CT, Slice 197 of 276, Field of view 343x343 mm
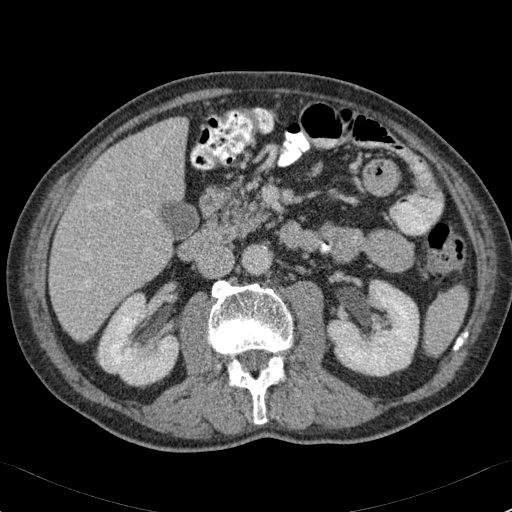 {"focal_liver_lesion": ["box=[124, 143, 131, 154]"], "kidney": ["box=[328, 280, 418, 375]", "box=[99, 294, 177, 384]"], "liver": ["box=[50, 118, 187, 340]"]}